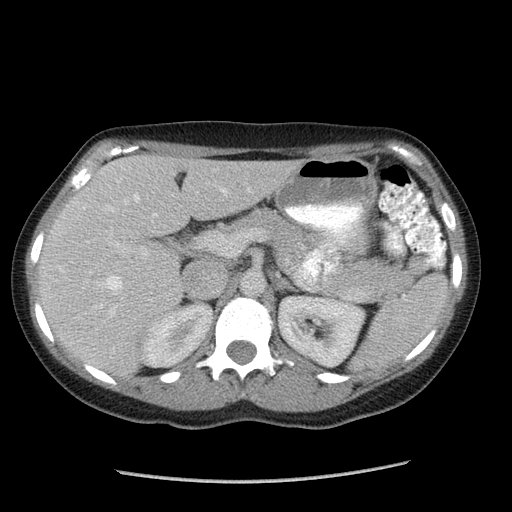
CT | 512x512
The spleen appears at rect(355, 274, 447, 368).